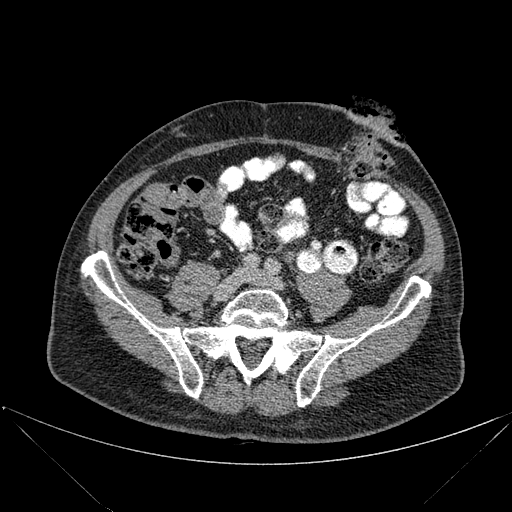
CT.

bone:
  - <bbox>81, 251, 430, 406</bbox>